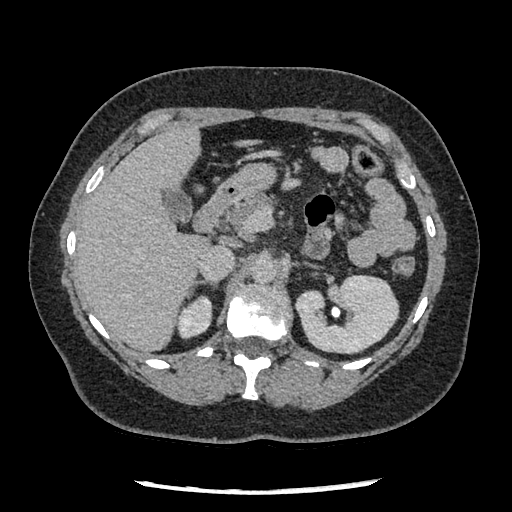

CT scan slice. The pancreas appears at box(227, 195, 271, 234).